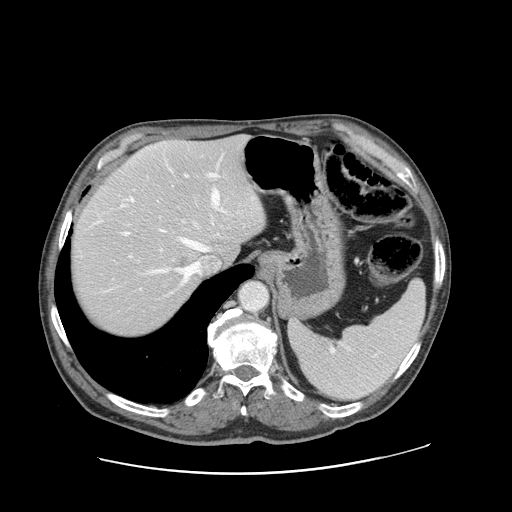
CT scan slice.

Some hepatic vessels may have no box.
The liver tumor appears at 178, 259, 190, 266. 12 hepatic vessel regions are located at 160, 229, 164, 231; 209, 173, 216, 176; 182, 239, 207, 250; 129, 255, 131, 257; 123, 232, 128, 234; 129, 197, 133, 201; 121, 205, 125, 205; 212, 190, 223, 211; 183, 263, 199, 281; 185, 174, 187, 177; 175, 269, 177, 270; 153, 270, 161, 272.